FLAIR MR image.
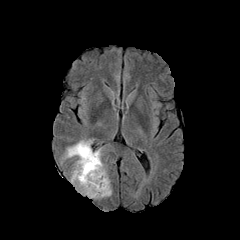
T1-weighted MR.
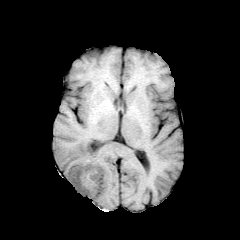
Post-contrast T1-weighted MRI.
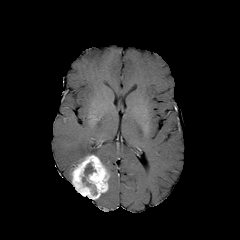
T2-weighted MRI.
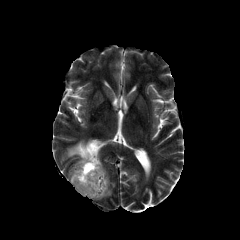
240x240 px; Head
non-enhancing tumor core: {"x1": 84, "y1": 163, "x2": 93, "y2": 175} | edema: {"x1": 63, "y1": 139, "x2": 101, "y2": 163}, {"x1": 100, "y1": 188, "x2": 111, "y2": 197} | enhancing tumor: {"x1": 70, "y1": 154, "x2": 108, "y2": 199}